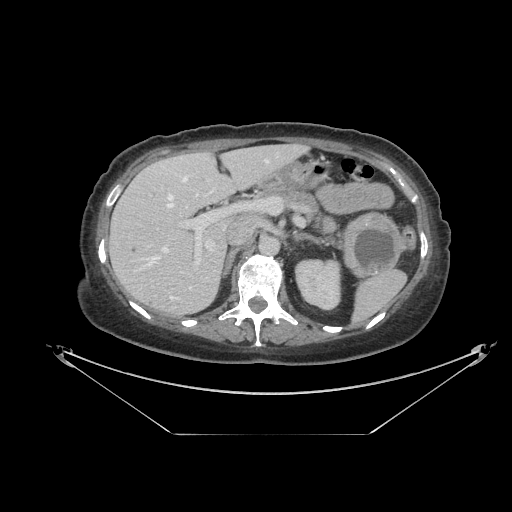 CT scan slice | 512x512 px
<segmentation>
  <pancreatic_tumor>(x1=345, y1=212, x2=401, y2=277)</pancreatic_tumor>
  <pancreas>(x1=341, y1=219, x2=353, y2=273), (x1=258, y1=185, x2=337, y2=233)</pancreas>
</segmentation>